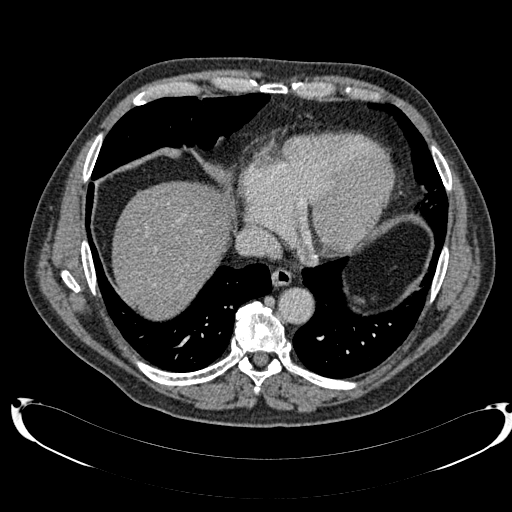

CT slice

The liver is located at (left=111, top=181, right=231, bottom=318).